Liver; CT; 512x512 px

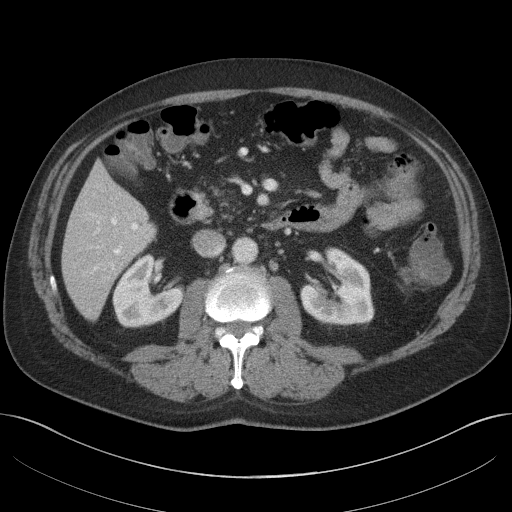
Kidney: bounding box (301, 250, 371, 323), (113, 256, 181, 325).
Liver: bounding box (61, 163, 156, 319).